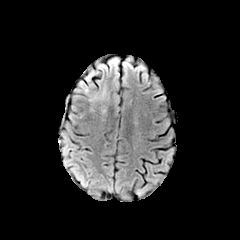
FLAIR magnetic resonance.
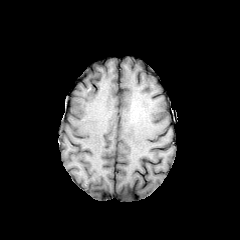
T1-weighted MR image of the same slice.
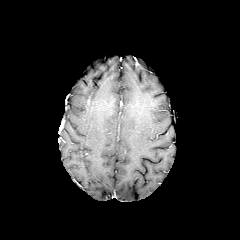
Post-contrast T1-weighted magnetic resonance.
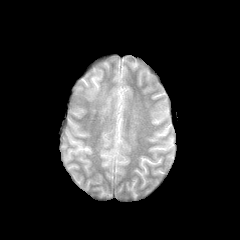
T2-weighted MRI of the same slice.
240x240 px. Brain.
The edema is located at rect(83, 83, 105, 101).